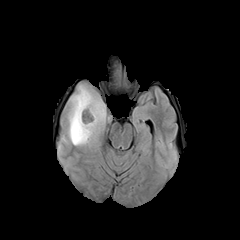
FLAIR MR.
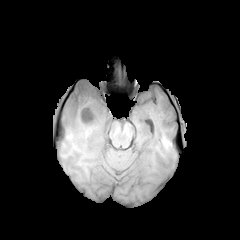
T1-weighted MRI.
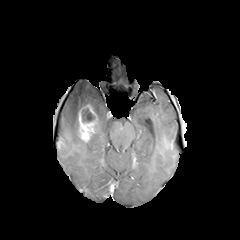
Post-contrast T1-weighted MR.
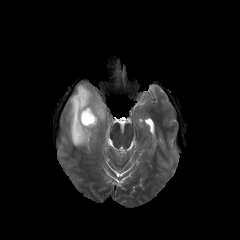
Same slice, T2-weighted MRI.
Head. 240x240.
edema:
  - <box>65,83,106,148</box>
enhancing_tumor:
  - <box>78,112,97,142</box>
non-enhancing_tumor_core:
  - <box>80,105,98,123</box>